FLAIR MR.
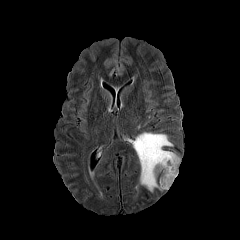
T1-weighted magnetic resonance.
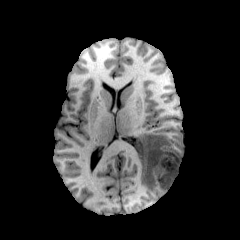
Post-contrast T1-weighted MR image.
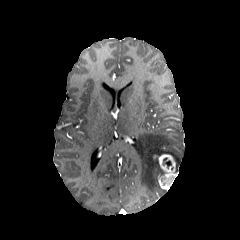
T2-weighted magnetic resonance.
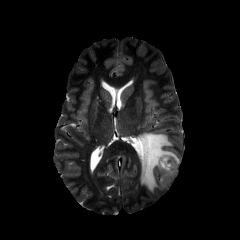
Head; 240x240 px
The enhancing tumor is at l=153, t=155, r=177, b=189. The non-enhancing tumor core is bounded by l=163, t=157, r=171, b=168. The edema lies within l=133, t=132, r=180, b=192.